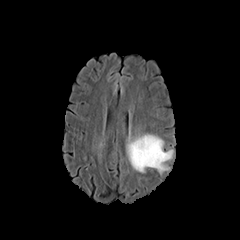
FLAIR MR.
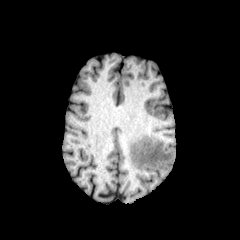
T1-weighted MRI.
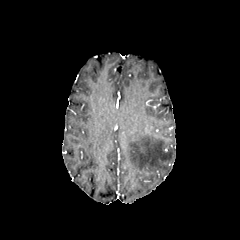
Post-contrast T1-weighted magnetic resonance.
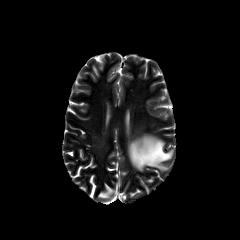
T2-weighted magnetic resonance.
The edema lies within (left=127, top=134, right=172, bottom=171).